CT slice, Image size 512x512, Slice index 28
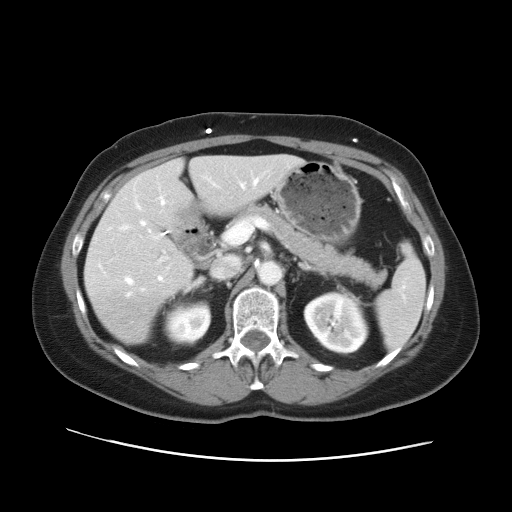

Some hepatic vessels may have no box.
Hepatic vessel: bounding box 148, 229, 150, 231; 161, 202, 163, 205; 119, 225, 129, 229.